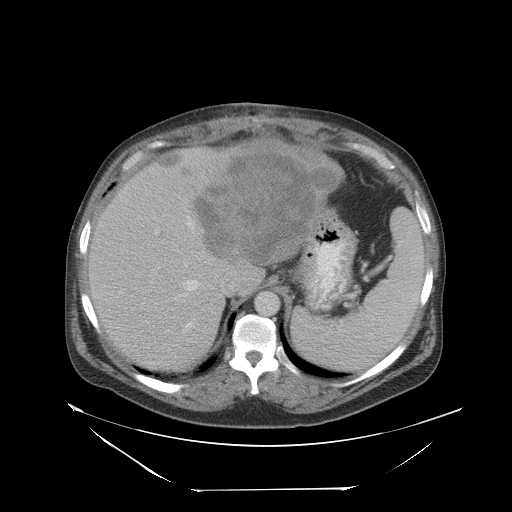

Liver. CT slice. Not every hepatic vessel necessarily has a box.
3 liver tumor regions appear at [x1=157, y1=153, x2=182, y2=170], [x1=192, y1=147, x2=337, y2=262], [x1=181, y1=165, x2=192, y2=177]. 4 hepatic vessel regions are located at [x1=184, y1=263, x2=186, y2=265], [x1=186, y1=216, x2=193, y2=232], [x1=183, y1=280, x2=199, y2=290], [x1=187, y1=322, x2=191, y2=326].